Image width 240 mm; Image size 240x240; Slice 100 of 155
FLAIR MRI.
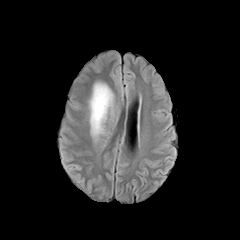
T1-weighted magnetic resonance.
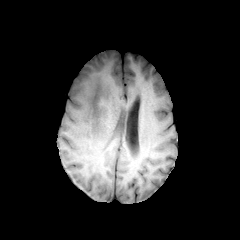
Post-contrast T1-weighted magnetic resonance.
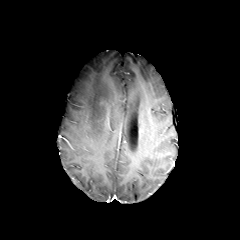
T2-weighted MR.
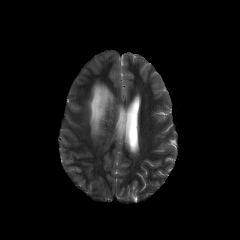
Findings:
• edema: (left=89, top=83, right=112, bottom=136)